Abdomen | CT 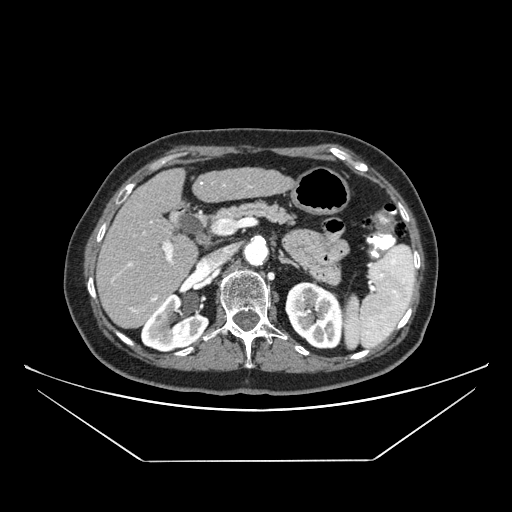 pancreas:
  - x1=173, y1=201, x2=296, y2=244